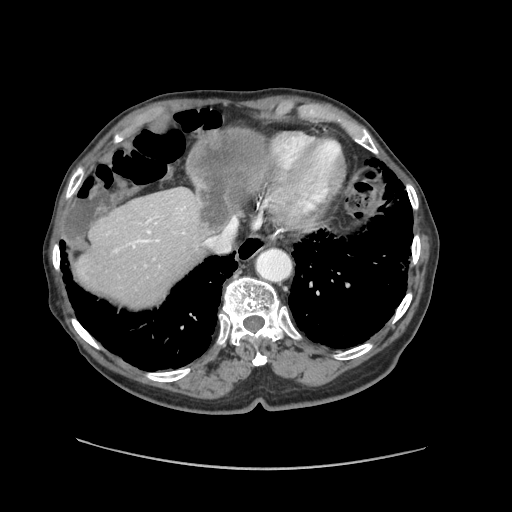 CT scan slice
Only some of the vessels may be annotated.
Hepatic vessel: bounding box 204:216:237:251, 154:239:159:241, 127:239:151:247.